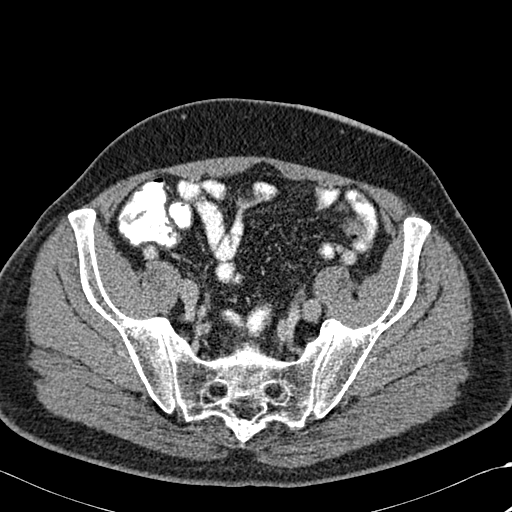

512x512 px. CT image.
Bone — bbox(68, 208, 430, 441).